FLAIR magnetic resonance.
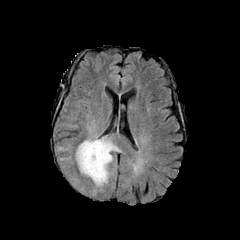
T1-weighted MRI.
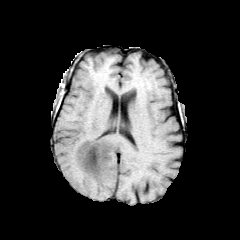
Post-contrast T1-weighted magnetic resonance.
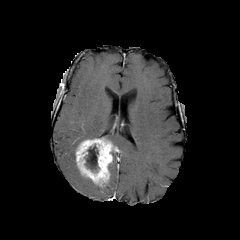
T2-weighted MR.
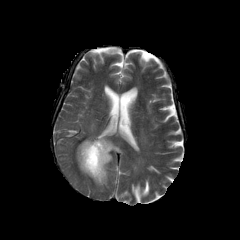
Head.
Findings:
* non-enhancing tumor core: x1=86, y1=146, x2=98, y2=169
* edema: x1=84, y1=117, x2=123, y2=153; x1=108, y1=150, x2=117, y2=180; x1=90, y1=183, x2=104, y2=196
* enhancing tumor: x1=76, y1=138, x2=118, y2=186